FLAIR MRI.
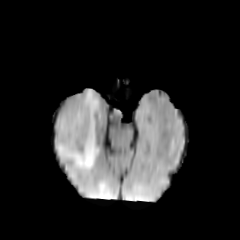
T1-weighted MR.
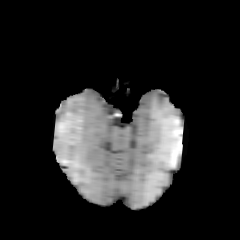
Post-contrast T1-weighted magnetic resonance.
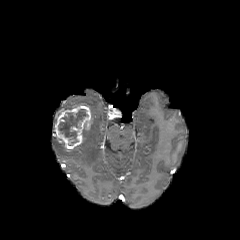
T2-weighted magnetic resonance.
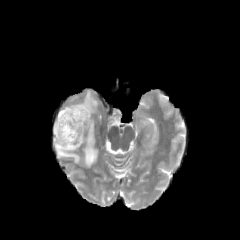
Image size 240x240 | Head
non-enhancing tumor core: 57 109 86 139 | edema: 54 89 99 168 | enhancing tumor: 54 104 92 150